Image size 320x320; Heart; Magnetic resonance; Field of view 400 mm wide, 1.37 mm slice spacing

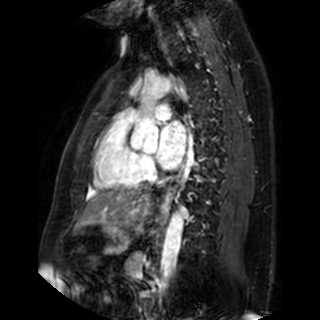

Left atrium — <bbox>156, 121, 186, 169</bbox>.